512x512 px, Image width 700 mm, CT scan slice 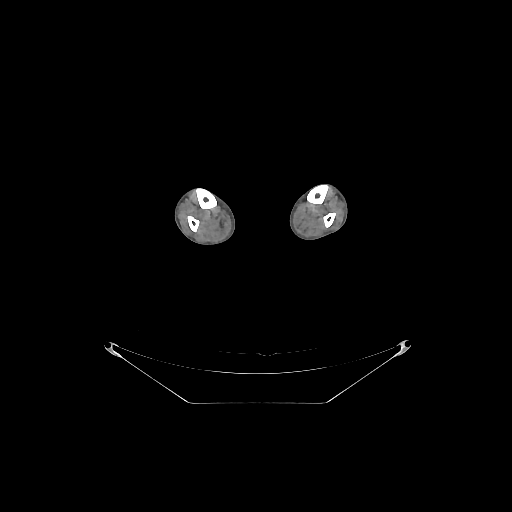 <segmentation>
  <bone>left=323, top=213, right=335, bottom=227; left=307, top=185, right=328, bottom=203; left=196, top=188, right=216, bottom=208; left=187, top=216, right=199, bottom=231</bone>
</segmentation>